240x240 px. Slice 53/155. Brain.
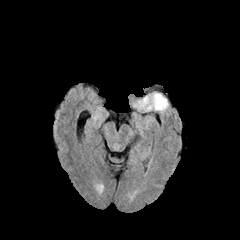
FLAIR MR image.
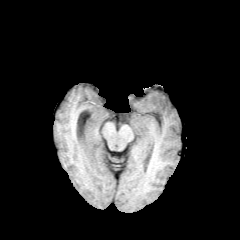
T1-weighted MR.
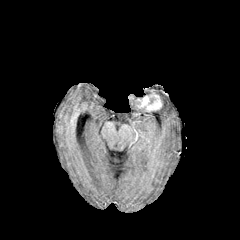
Post-contrast T1-weighted MRI.
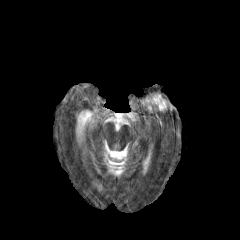
T2-weighted MR of the same slice.
Edema: (156,93,168,112), (148,94,154,104).
Enhancing tumor: (137,93,161,111).